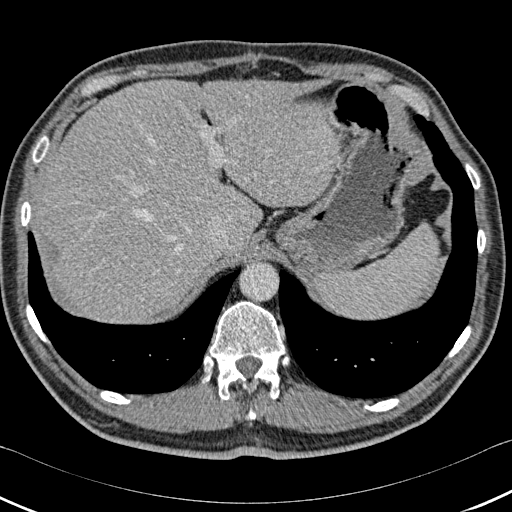

CT slice
Bone — <bbox>32, 136, 48, 162</bbox>, <bbox>477, 230, 485, 253</bbox>, <bbox>449, 326, 470, 357</bbox>, <bbox>21, 202, 30, 225</bbox>, <bbox>364, 399, 398, 411</bbox>, <bbox>100, 391, 130, 404</bbox>, <bbox>209, 302, 284, 399</bbox>, <bbox>247, 409, 255, 419</bbox>, <bbox>26, 305, 47, 341</bbox>, <bbox>466, 164, 480, 189</bbox>, <bbox>202, 356, 213, 382</bbox>.
Liver — <bbox>40, 79, 340, 322</bbox>.
Lung — <bbox>278, 113, 477, 399</bbox>, <bbox>28, 231, 240, 394</bbox>.